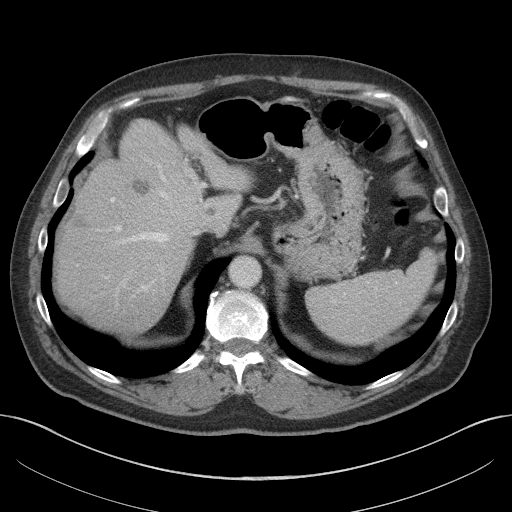 512x512 px. CT image.
Liver at box(54, 121, 259, 335).
Hepatic lesion at box(207, 207, 216, 217); box(74, 217, 85, 226); box(134, 179, 150, 194).